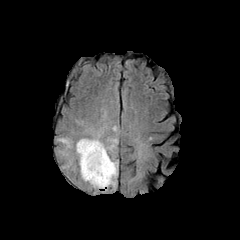
FLAIR magnetic resonance.
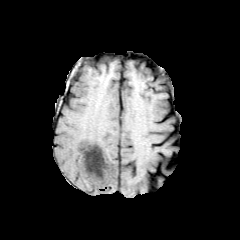
Same slice, T1-weighted MRI.
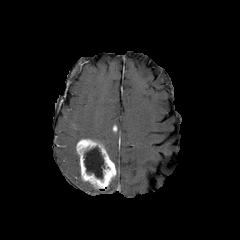
Post-contrast T1-weighted magnetic resonance.
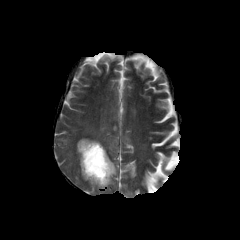
Same slice, T2-weighted magnetic resonance.
Head; Image size 240x240
The enhancing tumor is bounded by [76, 138, 116, 187]. The non-enhancing tumor core is located at [84, 146, 106, 180]. 2 edema regions are located at [55, 106, 121, 190], [83, 180, 97, 193].